240x240 px.
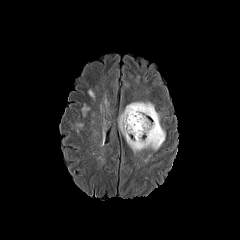
FLAIR MR.
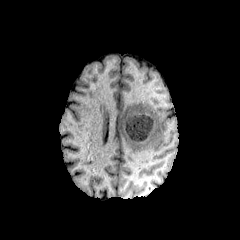
T1-weighted MR.
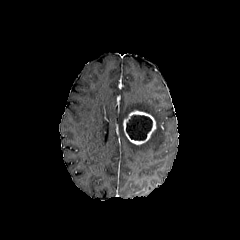
Post-contrast T1-weighted MR.
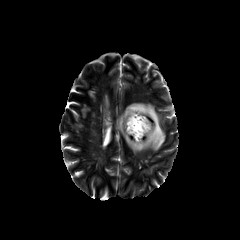
T2-weighted MR image.
Findings:
- edema: 120:103:165:152
- non-enhancing tumor core: 126:115:152:141
- enhancing tumor: 123:110:156:145